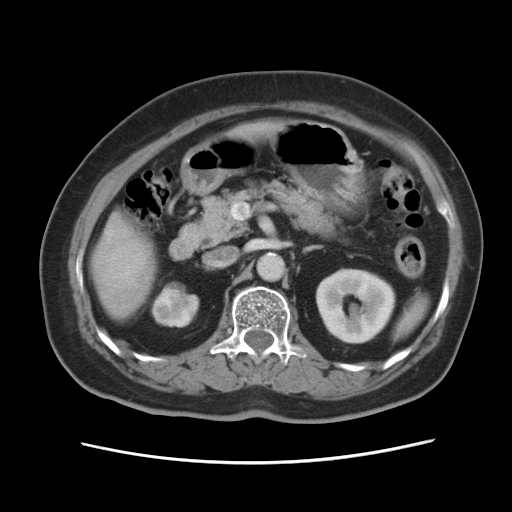 CT image

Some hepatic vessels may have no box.
The liver tumor is located at box(93, 245, 140, 280).